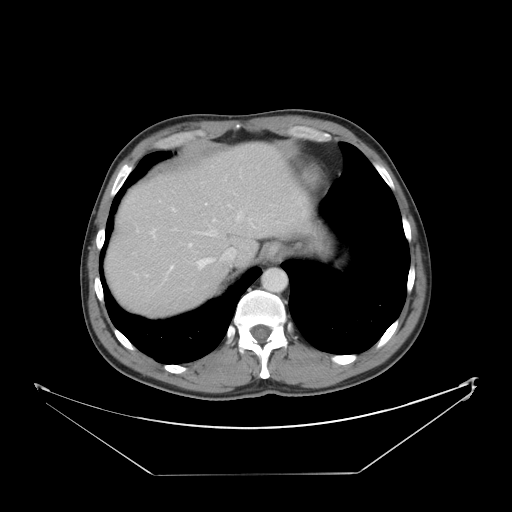
CT; 512x512

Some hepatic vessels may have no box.
<segmentation>
  <hepatic_vessel>(167,266,173,274), (133,272,136,274), (213,219,216,221), (236,213,241,220), (235,250,235,253), (197,258,213,268), (173,227,175,230), (188,243,191,246), (151,229,155,238), (200,230,216,235), (136,230,138,232), (172,208,174,210), (221,258,222,260)</hepatic_vessel>
</segmentation>